Head. 240x240 px.
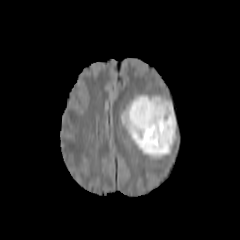
FLAIR magnetic resonance.
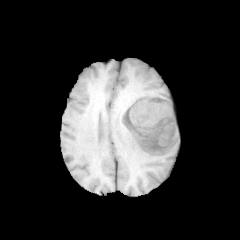
T1-weighted magnetic resonance.
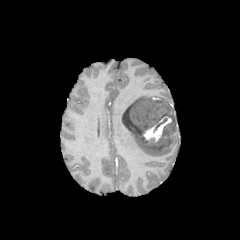
Post-contrast T1-weighted MR.
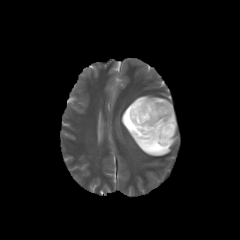
T2-weighted MRI.
2 edema regions are bounded by (122, 120, 175, 157), (124, 94, 174, 112). The enhancing tumor is bounded by (142, 116, 171, 142). The non-enhancing tumor core lies within (122, 97, 176, 145).